Slice index 119, Brain
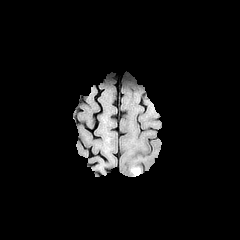
FLAIR magnetic resonance.
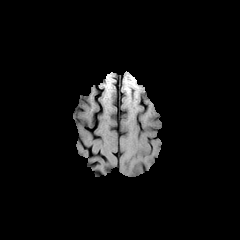
T1-weighted magnetic resonance.
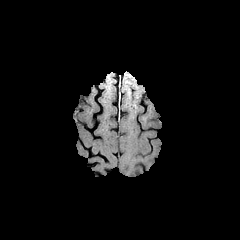
Post-contrast T1-weighted MR of the same slice.
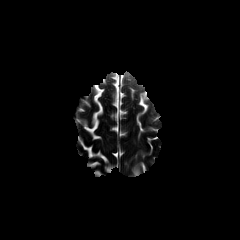
T2-weighted MRI of the same slice.
The edema is located at bbox(132, 168, 140, 175).